FLAIR MR image.
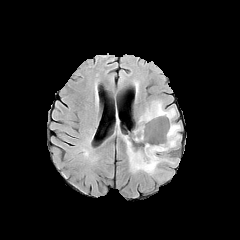
T1-weighted MR image.
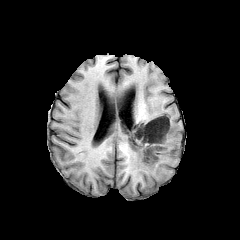
Post-contrast T1-weighted MR.
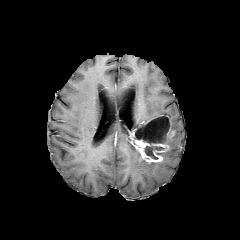
T2-weighted MR image.
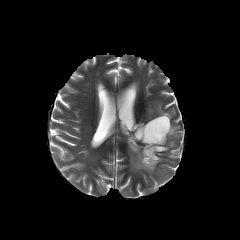
Findings:
- edema: x1=124 y1=101 x2=180 y2=176
- enhancing tumor: x1=132 y1=134 x2=166 y2=163
- non-enhancing tumor core: x1=133 y1=116 x2=173 y2=159